512x512 px, CT scan slice, Slice index 212 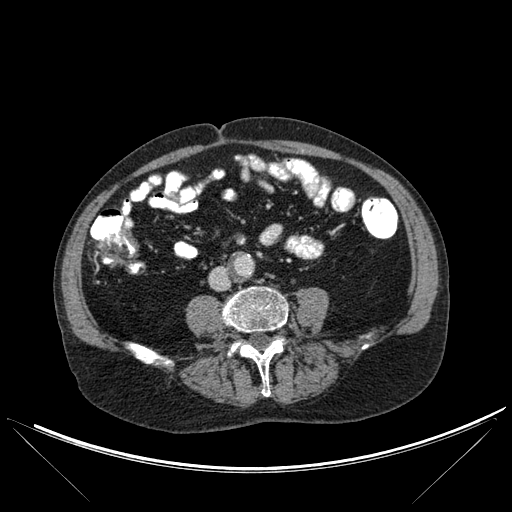

bone:
  - 128:344:170:363
  - 223:287:287:331
  - 228:337:285:396